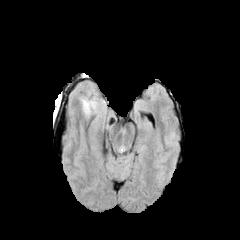
FLAIR MR image.
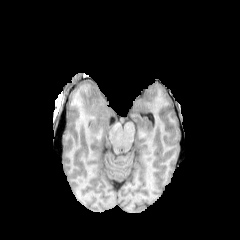
T1-weighted MRI of the same slice.
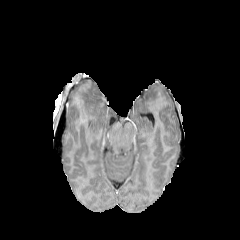
Post-contrast T1-weighted MRI.
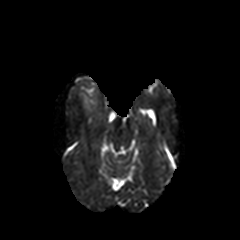
T2-weighted MR image of the same slice.
Brain.
The edema is bounded by l=82, t=99, r=95, b=113.